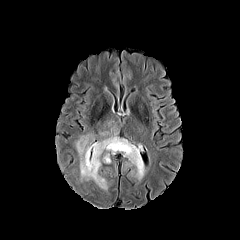
FLAIR magnetic resonance.
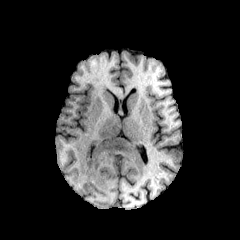
T1-weighted MR.
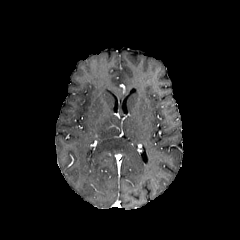
Post-contrast T1-weighted MR image of the same slice.
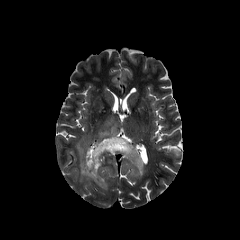
T2-weighted MR image.
Brain
Edema — (76,134,144,189), (103,154,111,163).